Abdomen. Slice 84/158. Computed tomography.

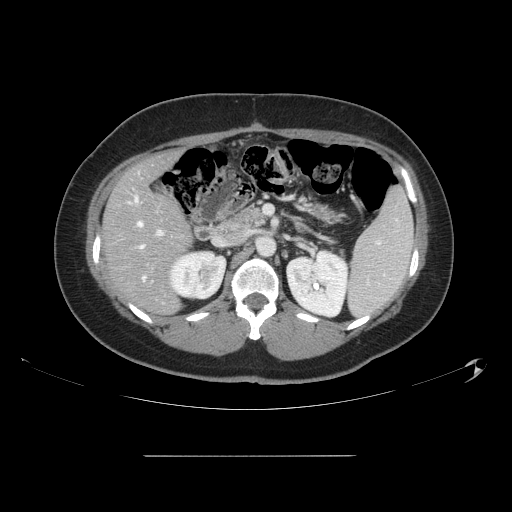

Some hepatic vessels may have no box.
5 hepatic vessel regions are located at bbox(157, 230, 162, 235); bbox(142, 276, 145, 280); bbox(135, 196, 137, 201); bbox(139, 245, 143, 248); bbox(138, 222, 142, 226).